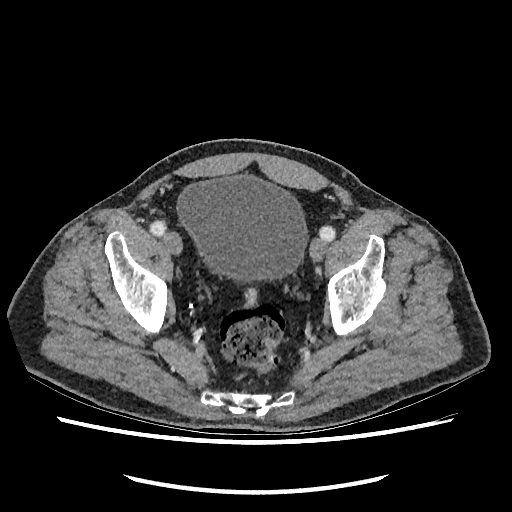

512x512 px, CT scan slice
<segmentation>
  <urinary_bladder>[178,174,307,281]</urinary_bladder>
</segmentation>